240x240 | Slice 101/155
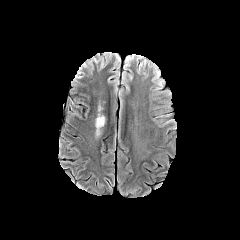
FLAIR MR image.
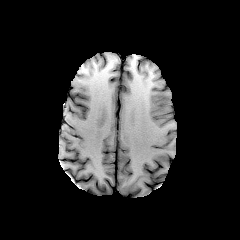
T1-weighted MRI.
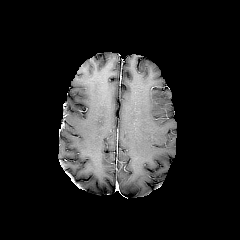
Same slice, post-contrast T1-weighted MRI.
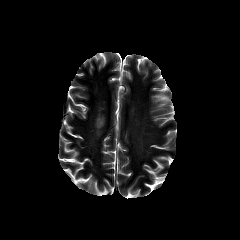
T2-weighted MR image.
Findings:
* edema: l=95, t=115, r=104, b=132